CT scan slice | Slice 52 of 95
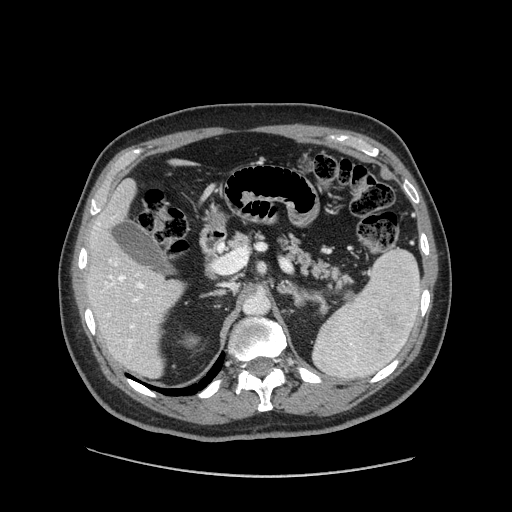
2 pancreas regions are located at region(280, 237, 352, 288); region(229, 233, 262, 249). The pancreatic tumor is bounded by region(343, 291, 354, 301).